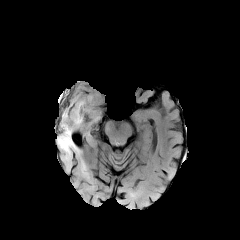
FLAIR MRI.
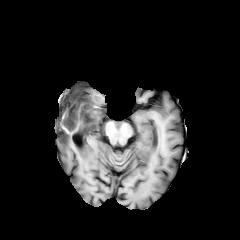
T1-weighted MR image of the same slice.
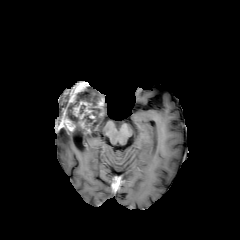
Post-contrast T1-weighted MR.
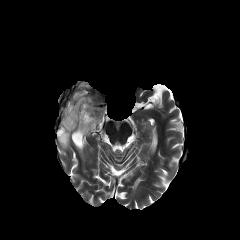
T2-weighted magnetic resonance.
Image size 240x240
<segmentation>
  <enhancing_tumor><box>60,111,75,131</box>, <box>73,101,90,119</box></enhancing_tumor>
  <edema><box>56,130,78,160</box>, <box>80,86,102,127</box></edema>
  <non-enhancing_tumor_core><box>56,122,71,133</box>, <box>64,86,95,133</box></non-enhancing_tumor_core>
</segmentation>